Field of view 360 mm wide, 0.80 mm slice spacing | CT image | Slice 336/689 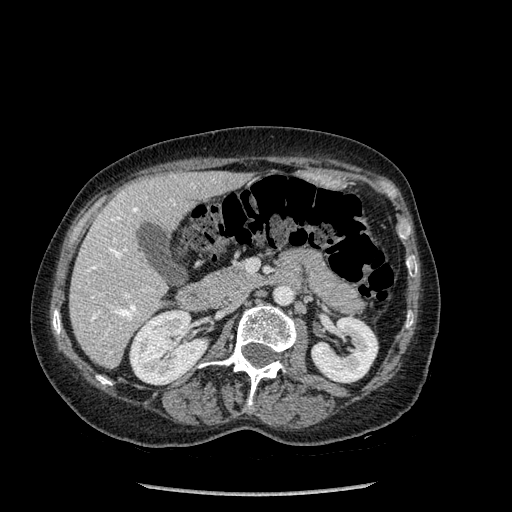
liver: 69:171:252:368 | kidney: 130:311:206:384, 312:317:377:382 | bone: 96:375:111:384, 53:309:60:334, 406:311:413:327, 406:260:417:276, 199:304:296:410, 399:226:410:238